CT; Abdomen
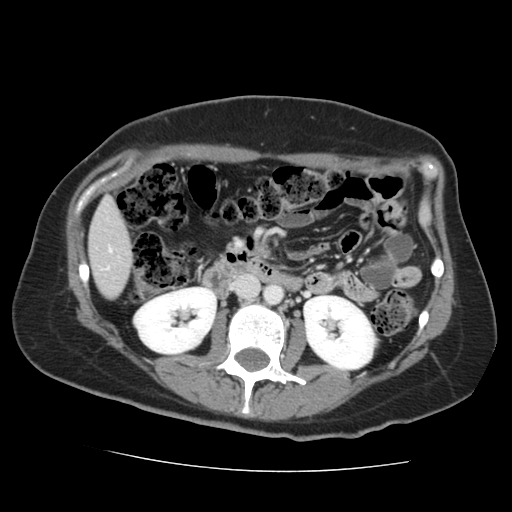 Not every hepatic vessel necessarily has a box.
Hepatic vessel at l=109, t=248, r=110, b=252.